CT image; Image size 512x512; Lower abdomen; Field of view 360 mm wide, 1.25 mm slice spacing 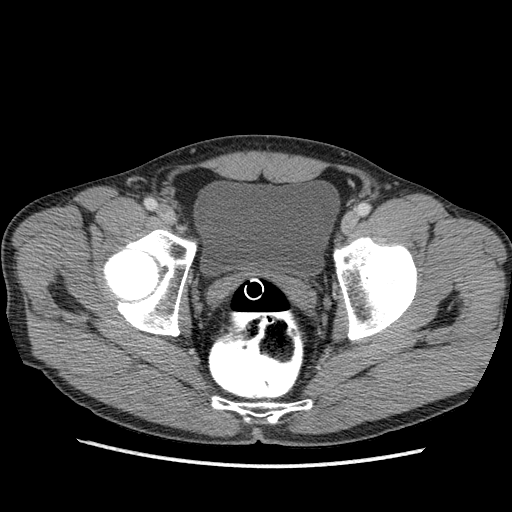

urinary_bladder:
  - bbox(194, 180, 339, 278)